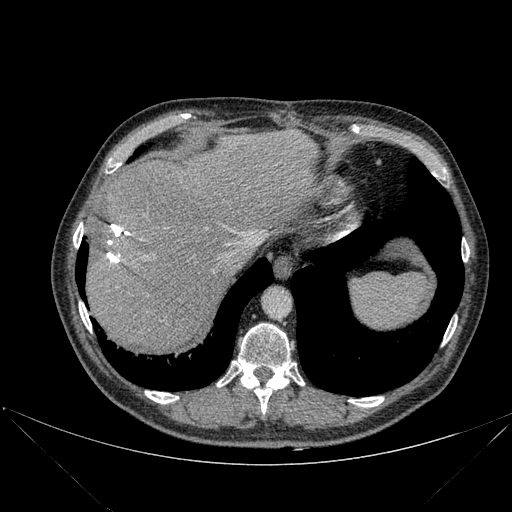 CT scan slice. 2 liver regions appear at 86,130,319,351; 244,245,248,264. 4 lung regions are located at 291,157,464,395; 96,258,273,390; 129,146,144,161; 75,239,88,300. 9 bone regions are located at 442,320,456,345; 79,302,91,332; 217,380,229,386; 232,323,303,413; 109,159,121,171; 462,238,469,261; 145,391,178,403; 348,397,383,407; 73,223,83,247.